Computed tomography.

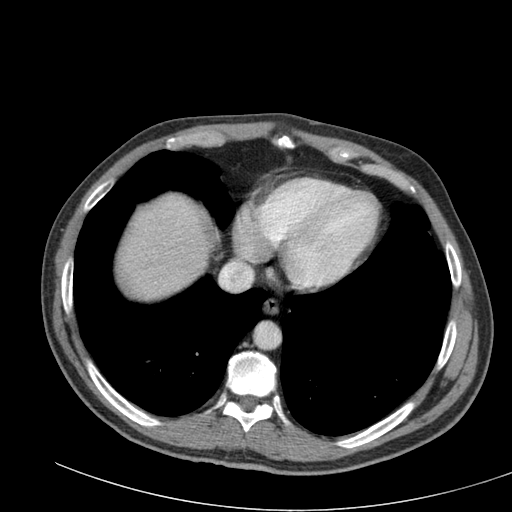
The liver is bounded by box(118, 195, 212, 299).